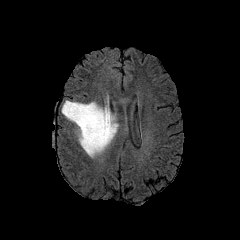
FLAIR MRI.
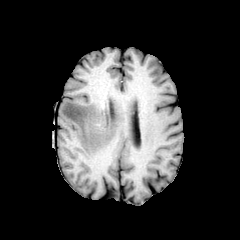
T1-weighted magnetic resonance.
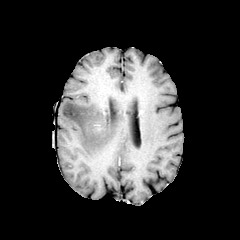
Same slice, post-contrast T1-weighted MRI.
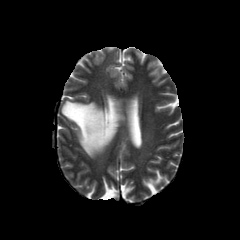
Same slice, T2-weighted MR image.
The edema is bounded by bbox(61, 100, 118, 158). The non-enhancing tumor core appears at bbox(92, 124, 101, 132).